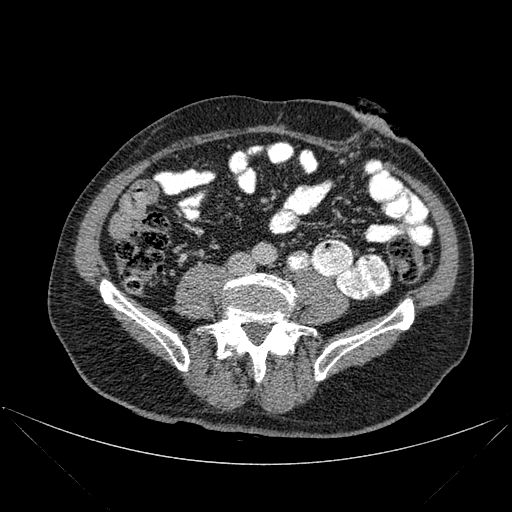
512x512 px; CT
- bone: [198, 274, 316, 381], [100, 280, 189, 370], [314, 299, 413, 380]